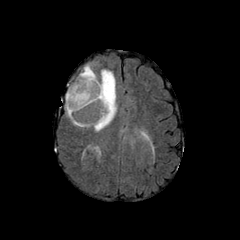
FLAIR magnetic resonance.
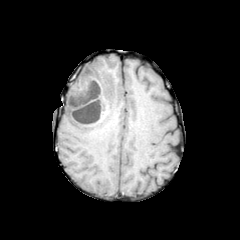
T1-weighted magnetic resonance of the same slice.
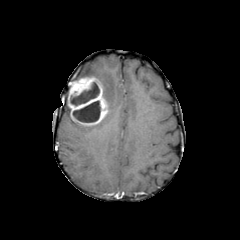
Post-contrast T1-weighted MR image.
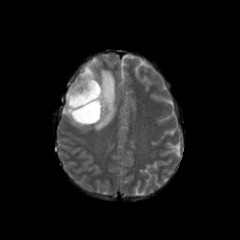
T2-weighted MR of the same slice.
Head. 240x240.
enhancing tumor: l=67, t=77, r=107, b=125 | non-enhancing tumor core: l=72, t=100, r=100, b=122; l=70, t=81, r=99, b=106 | edema: l=65, t=93, r=90, b=127; l=75, t=62, r=117, b=131